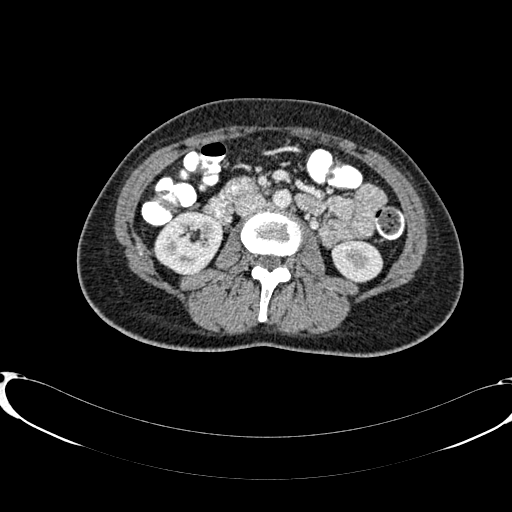
Abdomen, CT scan slice
- kidney: bbox(156, 213, 221, 273); bbox(333, 242, 381, 280)